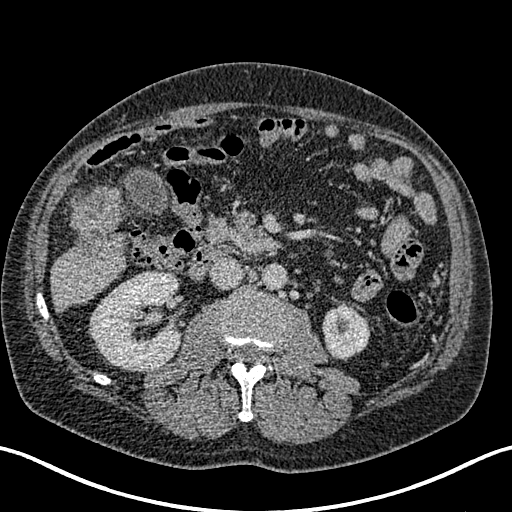 Liver, CT slice

kidney:
  - left=323, top=306, right=368, bottom=357
  - left=91, top=273, right=179, bottom=370
liver:
  - left=49, top=196, right=122, bottom=312
  - left=88, top=187, right=123, bottom=228
focal_liver_lesion:
  - left=72, top=193, right=116, bottom=259